34x51, MRI slice, Field of view 34x51 mm 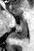 The anterior hippocampus lies within box=[23, 16, 24, 19]. The posterior hippocampus is at box=[11, 20, 27, 38].